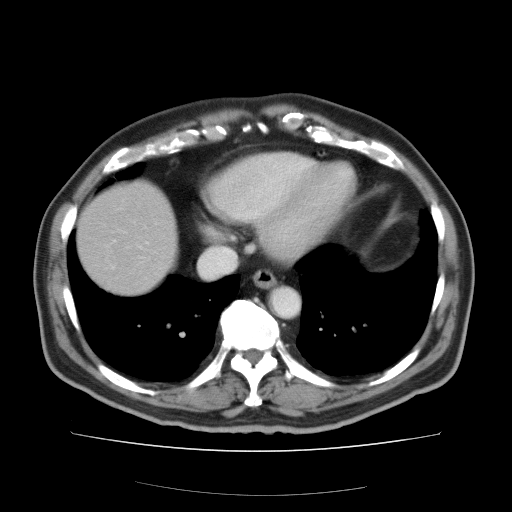
CT image; Liver; 512x512 px
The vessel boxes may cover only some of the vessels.
Hepatic vessel: bounding box [110,265,113,267].